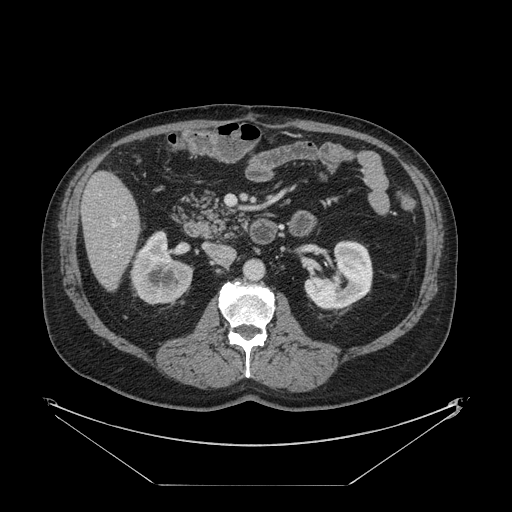

Computed tomography.

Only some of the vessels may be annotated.
The hepatic vessel appears at (x1=122, y1=216, x2=124, y2=217).